Liver | Computed tomography

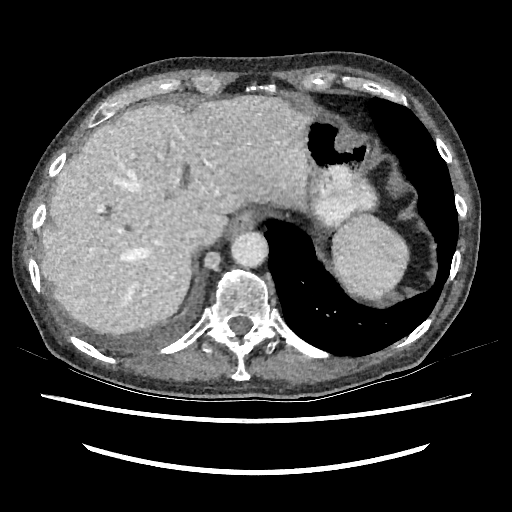

Liver: x1=41, y1=95, x2=308, y2=333.